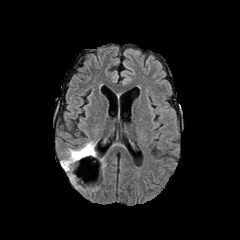
FLAIR MR image.
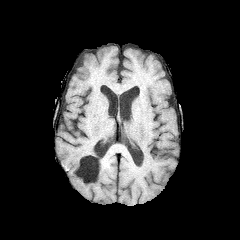
Same slice, T1-weighted MRI.
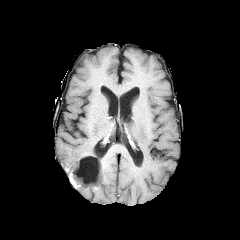
Post-contrast T1-weighted MR image of the same slice.
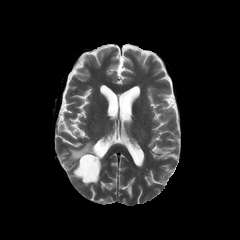
T2-weighted MR image of the same slice.
Image size 240x240 | Head
<segmentation>
  <non-enhancing_tumor_core>x1=79, y1=145, x2=95, y2=160</non-enhancing_tumor_core>
  <edema>x1=61, y1=141, x2=95, y2=169; x1=68, y1=174, x2=79, y2=187</edema>
</segmentation>